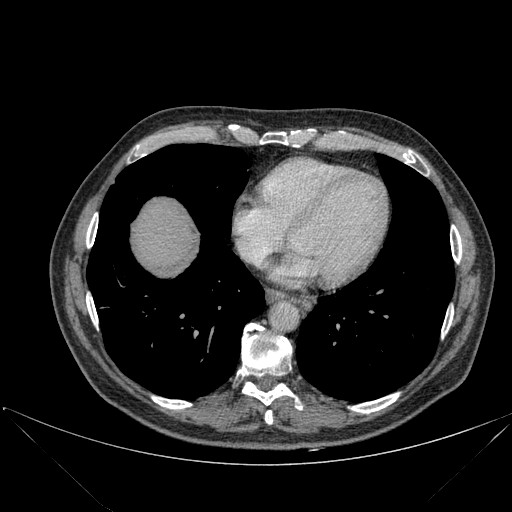 CT scan slice. 512x512.

- lung: <box>296,154,454,401</box>, <box>87,144,264,398</box>
- bone: <box>86,213,97,247</box>, <box>265,410,272,424</box>, <box>136,145,144,156</box>, <box>260,132,288,144</box>, <box>151,396,191,408</box>, <box>441,307,453,338</box>, <box>450,225,461,263</box>, <box>403,150,414,162</box>, <box>242,382,297,405</box>, <box>238,323,291,375</box>, <box>351,393,399,413</box>, <box>86,294,97,327</box>
- liver: <box>130,197,199,268</box>